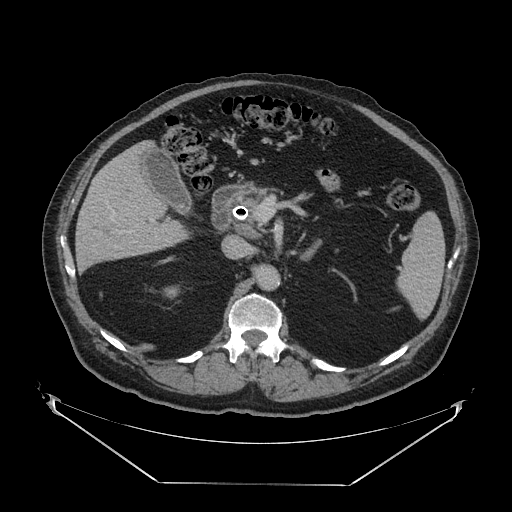
CT. Abdomen.

The pancreas is bounded by l=243, t=188, r=267, b=210.